CT slice. Slice 80/148. Abdomen.
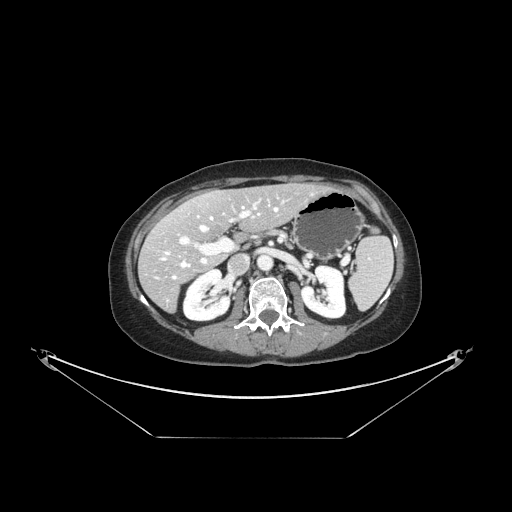 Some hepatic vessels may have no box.
<segmentation>
  <hepatic_vessel><box>201,259,205,262</box>, <box>201,226,205,230</box>, <box>275,208,276,210</box>, <box>253,206,255,208</box>, <box>180,237,188,243</box>, <box>241,212,248,216</box></hepatic_vessel>
</segmentation>